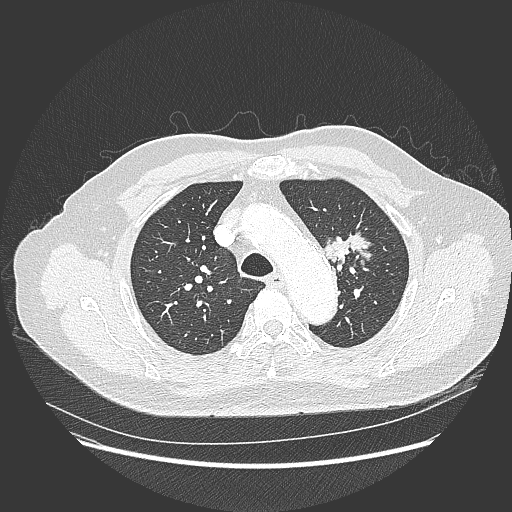
512x512. Lung. Computed tomography.

Lung tumor: box=[322, 228, 375, 266].